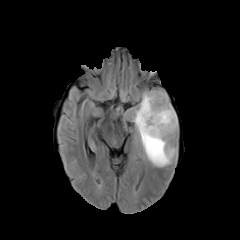
FLAIR MR image.
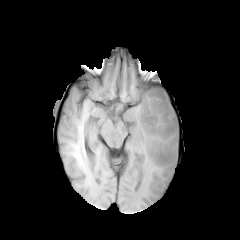
Same slice, T1-weighted MR.
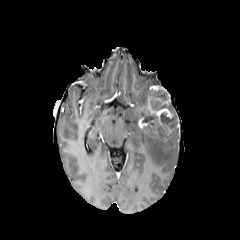
Post-contrast T1-weighted MRI.
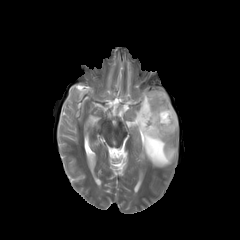
T2-weighted MR of the same slice.
Head
Edema = x1=116 y1=89 x2=178 y2=169.
Non-enhancing tumor core = x1=137 y1=89 x2=178 y2=133.
Enhancing tumor = x1=147 y1=98 x2=172 y2=118, x1=138 y1=118 x2=147 y2=128, x1=149 y1=86 x2=166 y2=91.